Image size 240x240, Brain
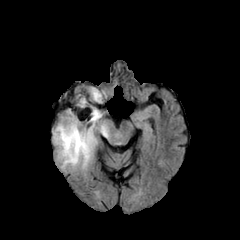
FLAIR MR image.
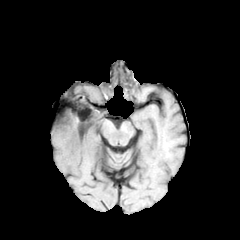
T1-weighted magnetic resonance.
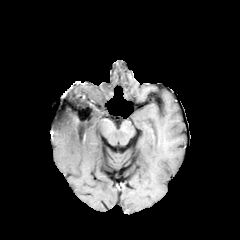
Same slice, post-contrast T1-weighted magnetic resonance.
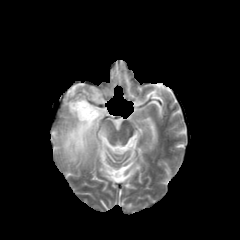
T2-weighted MR image.
Edema: {"x1": 52, "y1": 87, "x2": 109, "y2": 170}.